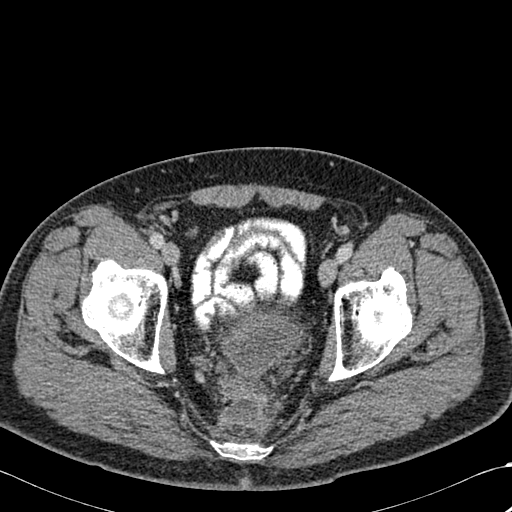 Computed tomography

3 bone regions are located at (x1=329, y1=267, x2=411, y2=380), (x1=215, y1=443, x2=266, y2=459), (x1=82, y1=259, x2=167, y2=373).